240x240 px, Head
FLAIR MRI.
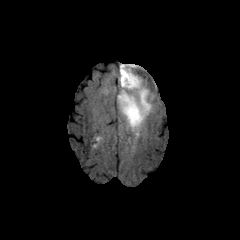
T1-weighted MR.
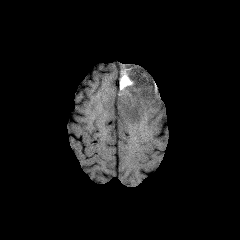
Post-contrast T1-weighted MRI.
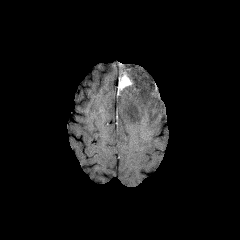
T2-weighted MR image.
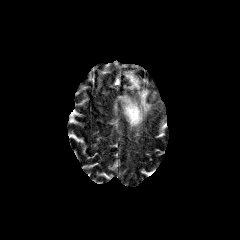
Findings:
* edema: left=117, top=65, right=152, bottom=137
* enhancing tumor: left=118, top=72, right=131, bottom=88